Liver, CT
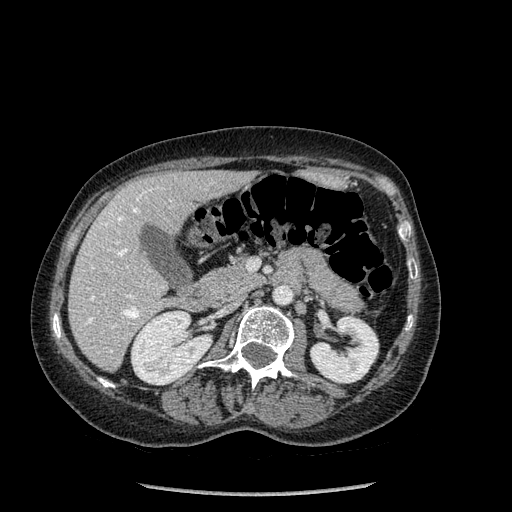

Annotated regions:
• bone: (x1=405, y1=315, x2=413, y2=330), (x1=198, y1=306, x2=296, y2=388), (x1=98, y1=377, x2=114, y2=387), (x1=399, y1=224, x2=410, y2=240), (x1=52, y1=313, x2=60, y2=338), (x1=408, y1=261, x2=417, y2=278)
• liver: (x1=68, y1=170, x2=256, y2=371)
• kidney: (x1=131, y1=311, x2=211, y2=384), (x1=311, y1=317, x2=377, y2=382)